Brain, Slice 93/155, Field of view 240x240 mm
FLAIR MRI.
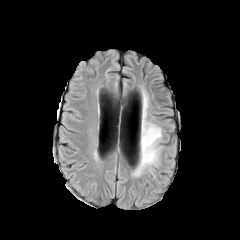
T1-weighted MRI.
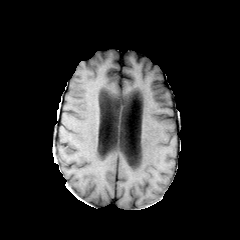
Post-contrast T1-weighted MRI.
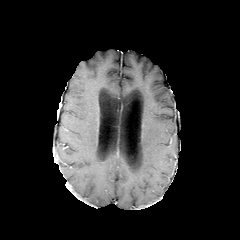
T2-weighted magnetic resonance.
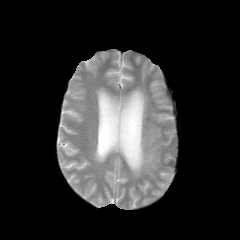
Edema: (x1=134, y1=92, x2=163, y2=176).